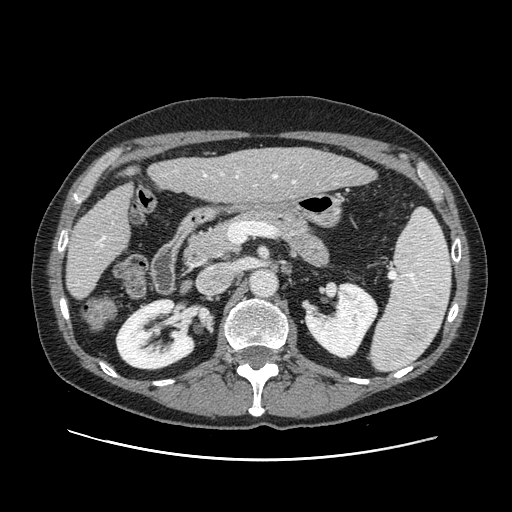 CT.

<segmentation>
  <pancreas>184 210 308 265</pancreas>
</segmentation>